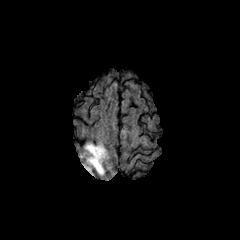
FLAIR magnetic resonance.
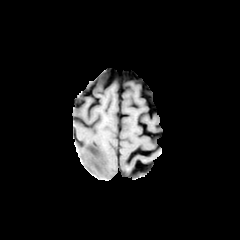
T1-weighted magnetic resonance.
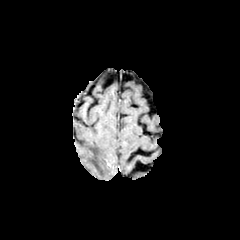
Post-contrast T1-weighted MR image of the same slice.
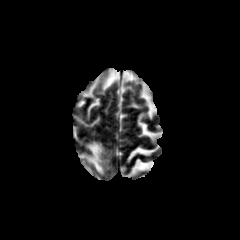
T2-weighted MR image.
240x240 px
Edema — l=80, t=142, r=111, b=175.